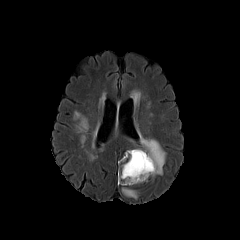
FLAIR MR image.
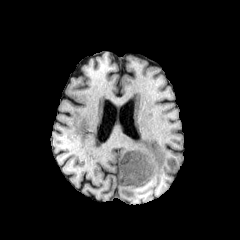
Same slice, T1-weighted MR.
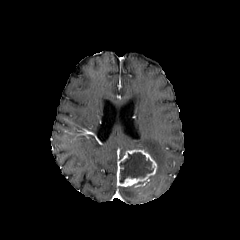
Post-contrast T1-weighted MR of the same slice.
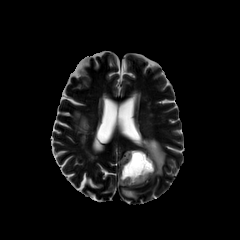
T2-weighted MR of the same slice.
Brain
{
  "edema": [
    "<box>122,187,137,199</box>",
    "<box>140,137,165,174</box>"
  ],
  "non-enhancing_tumor_core": [
    "<box>119,152,153,182</box>"
  ],
  "enhancing_tumor": [
    "<box>117,148,157,187</box>"
  ]
}